CT image | Lung | Slice 182/267

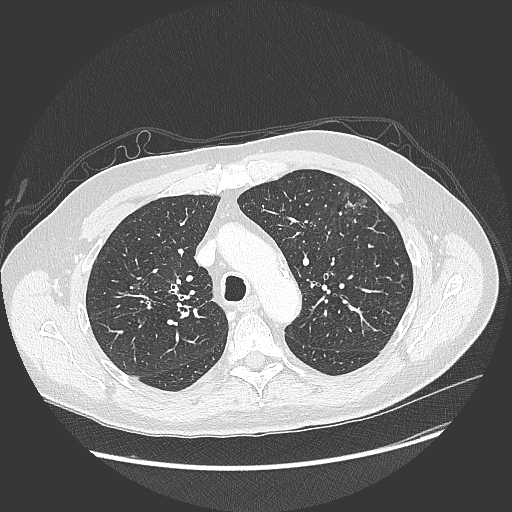

The lung tumor appears at region(129, 281, 141, 294).